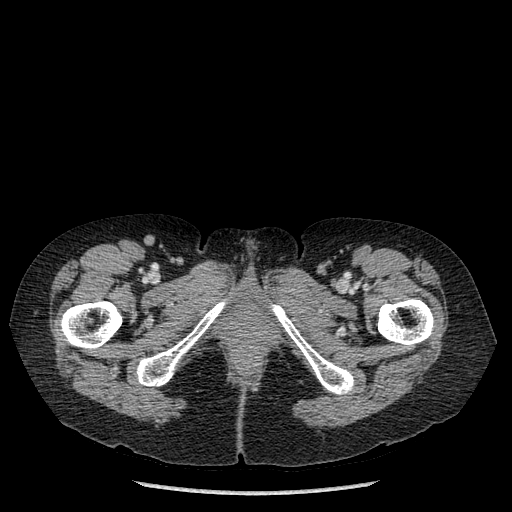

CT scan slice.
<segmentation>
  <bone>(left=270, top=303, right=354, bottom=394), (left=57, top=300, right=122, bottom=351), (left=378, top=299, right=434, bottom=348), (left=136, top=299, right=227, bottom=386)</bone>
</segmentation>